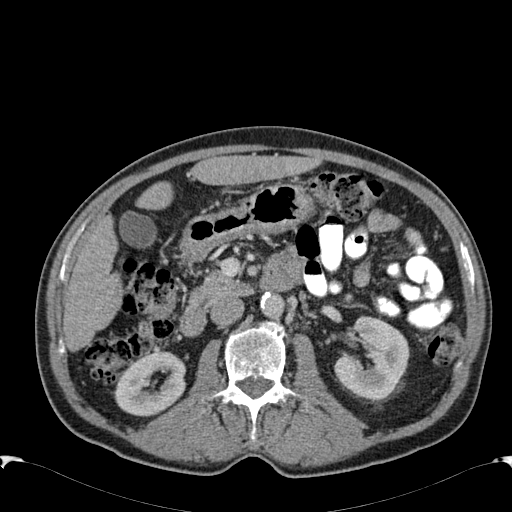
Liver; CT image
Segmented structures:
* kidney: bbox(335, 318, 408, 399); bbox(115, 351, 184, 415)
* liver: bbox(63, 214, 122, 351); bbox(192, 156, 321, 183); bbox(136, 181, 172, 209)